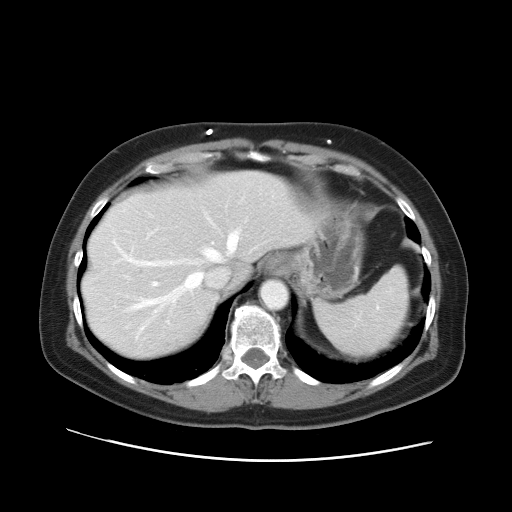

Liver. Computed tomography. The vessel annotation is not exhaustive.
* hepatic vessel: [201, 247, 223, 261], [141, 318, 151, 328], [226, 229, 239, 254], [126, 272, 203, 315], [115, 241, 198, 266]